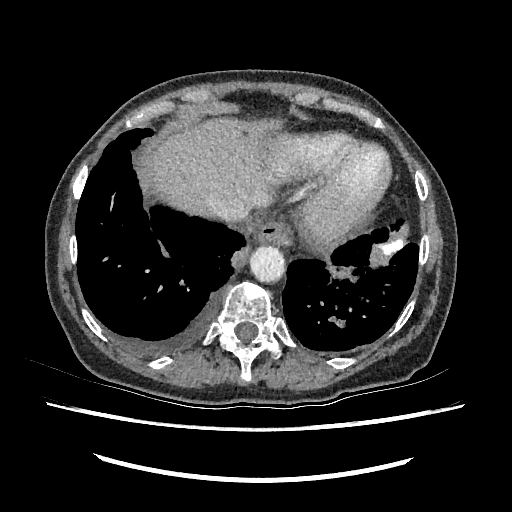 Image size 512x512 | Liver | CT slice
Segmented structures:
- liver: l=149, t=118, r=295, b=216